Brain
FLAIR MR.
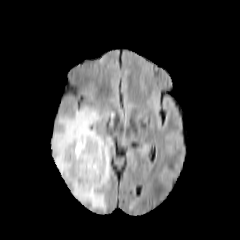
T1-weighted MR image.
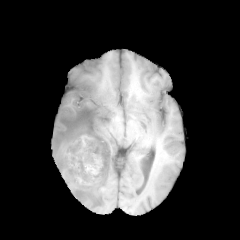
Post-contrast T1-weighted MRI.
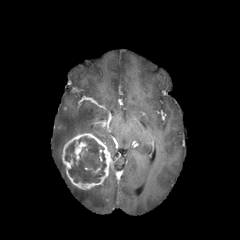
T2-weighted magnetic resonance.
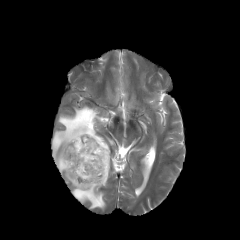
2 enhancing tumor regions appear at x1=74, y1=140, x2=87, y2=160; x1=62, y1=133, x2=112, y2=189. The edema is located at x1=51, y1=106, x2=113, y2=211. The non-enhancing tumor core is at x1=64, y1=136, x2=105, y2=183.